Field of view 240 mm wide, 1.00 mm slice spacing
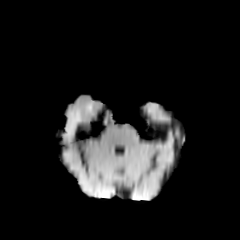
FLAIR MRI.
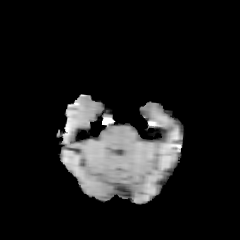
T1-weighted MR image.
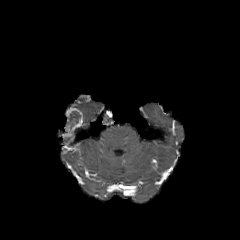
Post-contrast T1-weighted MR.
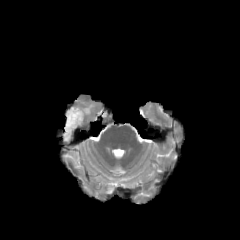
T2-weighted magnetic resonance.
Non-enhancing tumor core at (x1=66, y1=111, x2=80, y2=127).
Enhancing tumor at (x1=62, y1=107, x2=84, y2=137).